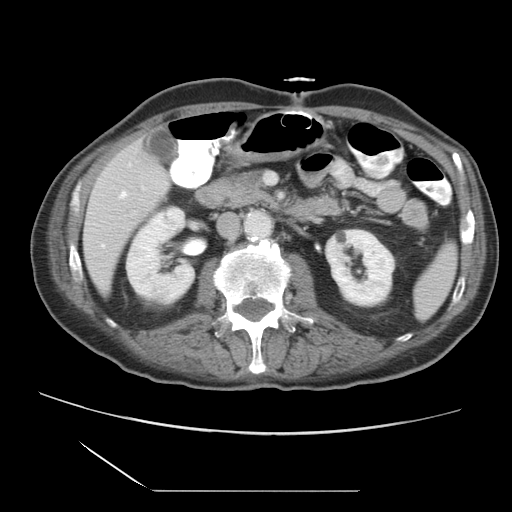 512x512, Abdomen, CT
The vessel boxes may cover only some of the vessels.
2 hepatic vessel regions appear at region(120, 192, 126, 197); region(129, 164, 131, 165).